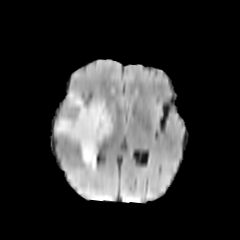
FLAIR magnetic resonance.
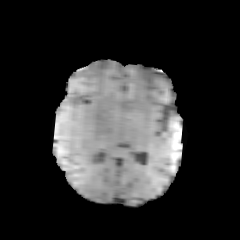
T1-weighted magnetic resonance.
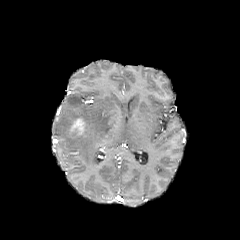
Post-contrast T1-weighted magnetic resonance.
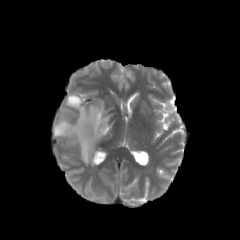
T2-weighted MRI of the same slice.
Head.
Edema: 55 92 114 168.
Enhancing tumor: 68 117 85 135.